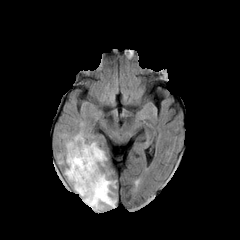
FLAIR MR.
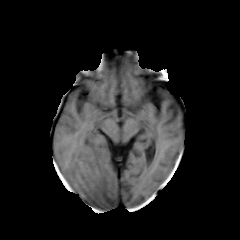
T1-weighted MR.
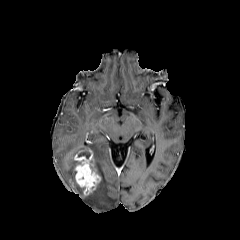
Post-contrast T1-weighted MR.
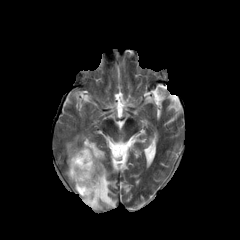
T2-weighted MRI of the same slice.
240x240.
{"enhancing_tumor": ["(72,148,101,196)"], "edema": ["(64,133,116,210)"]}